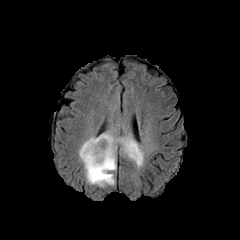
FLAIR MRI.
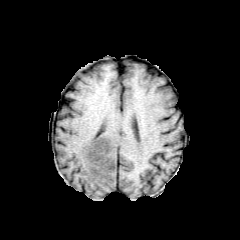
T1-weighted MRI.
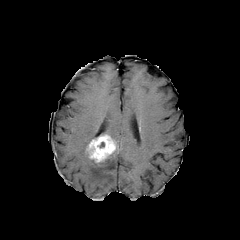
Post-contrast T1-weighted magnetic resonance.
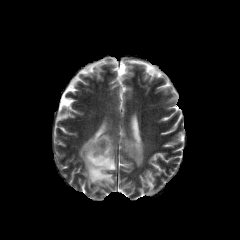
T2-weighted MRI of the same slice.
Brain
enhancing_tumor:
  - box(85, 134, 118, 163)
edema:
  - box(101, 117, 144, 167)
  - box(78, 133, 116, 187)